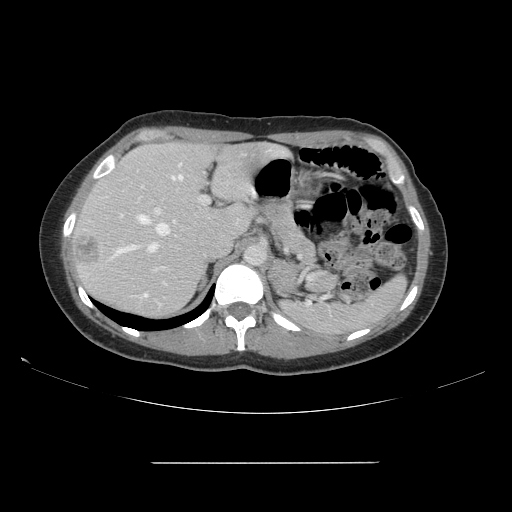 Computed tomography | Abdomen
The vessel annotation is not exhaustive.
2 liver tumor regions are bounded by 72, 236, 100, 265; 211, 148, 225, 156. 15 hepatic vessel regions are bounded by 136, 215, 149, 223; 154, 208, 160, 214; 120, 214, 123, 217; 141, 293, 147, 297; 156, 223, 169, 235; 178, 163, 181, 166; 138, 196, 140, 200; 114, 244, 136, 255; 199, 196, 208, 203; 141, 186, 143, 187; 171, 175, 182, 179; 159, 304, 161, 306; 148, 243, 158, 252; 173, 220, 175, 222; 153, 266, 164, 270.